Image size 240x240; Brain
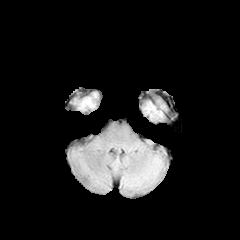
FLAIR magnetic resonance.
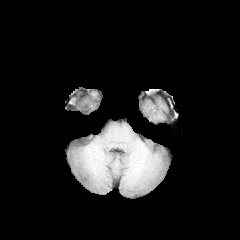
T1-weighted MR.
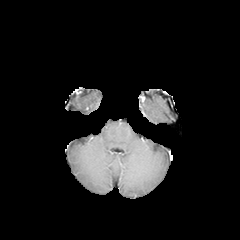
Post-contrast T1-weighted MR image of the same slice.
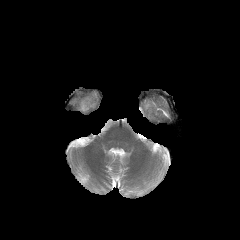
T2-weighted MRI.
edema:
  - [79,97,94,110]